512x512. Slice index 24. Computed tomography. 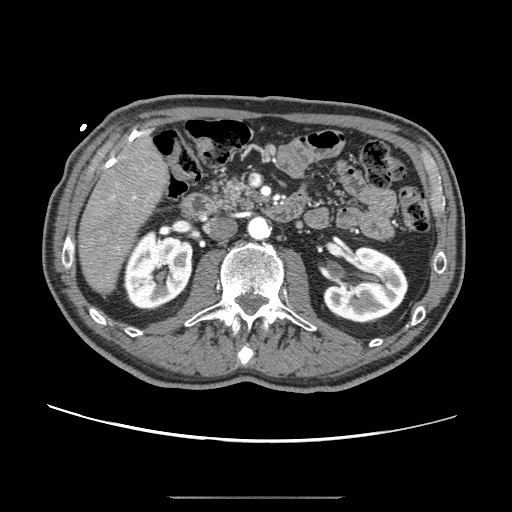 * pancreas: bbox=[210, 178, 267, 210]